Slice 106/155
FLAIR MRI.
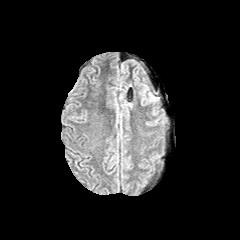
T1-weighted magnetic resonance.
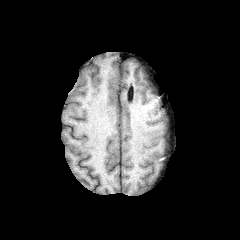
Post-contrast T1-weighted MRI.
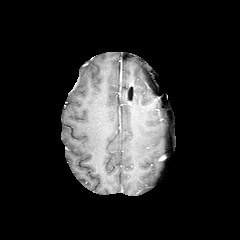
T2-weighted MR.
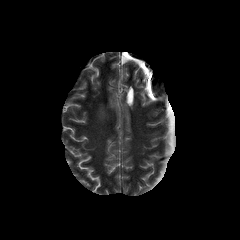
Edema = l=139, t=83, r=154, b=104.